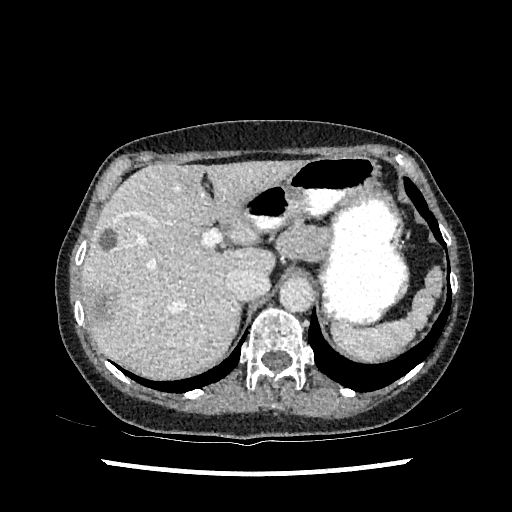
CT slice | 512x512 | Abdomen
2 hepatic lesion regions appear at (84,285,117,326), (99,228,116,249). The liver is bounded by (82,161,298,377).